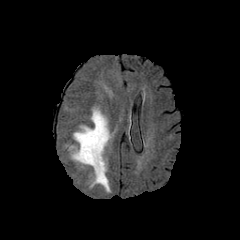
FLAIR MR image.
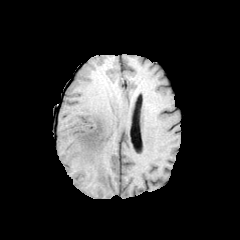
T1-weighted MR image of the same slice.
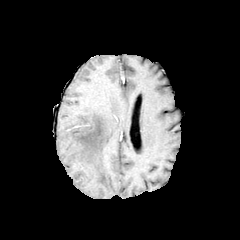
Same slice, post-contrast T1-weighted MRI.
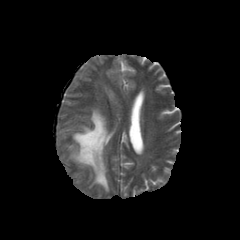
T2-weighted MR.
Head
edema:
  - 65 107 112 192